512x512, Liver, Computed tomography
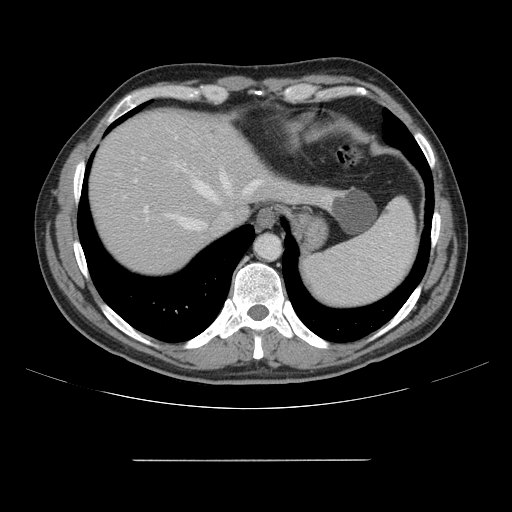 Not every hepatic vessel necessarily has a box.
Segmented structures:
* hepatic vessel: [x1=165, y1=214, x2=188, y2=228], [x1=221, y1=172, x2=229, y2=188], [x1=245, y1=179, x2=263, y2=193], [x1=146, y1=218, x2=147, y2=221], [x1=193, y1=141, x2=195, y2=142], [x1=196, y1=223, x2=206, y2=229], [x1=141, y1=158, x2=144, y2=158], [x1=134, y1=179, x2=136, y2=181], [x1=227, y1=192, x2=228, y2=193], [x1=144, y1=206, x2=146, y2=211]